FLAIR MR.
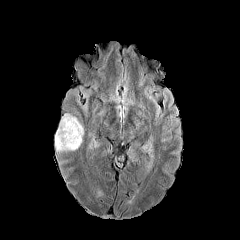
T1-weighted MR image.
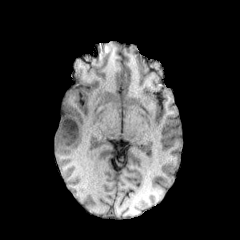
Post-contrast T1-weighted MR image.
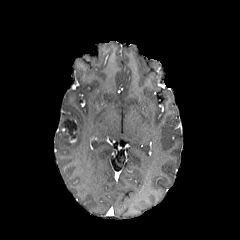
T2-weighted MRI.
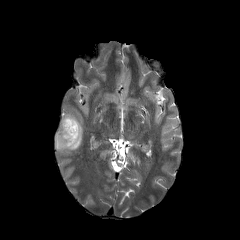
The edema is bounded by 55, 113, 83, 152. The non-enhancing tumor core appears at 60, 117, 78, 143.